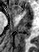 Image size 39x52; MRI slice
Anterior hippocampus at 12 5 22 15.